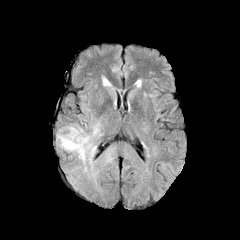
FLAIR MR image.
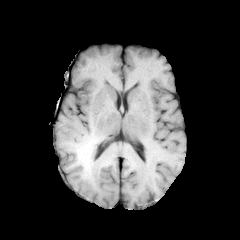
Same slice, T1-weighted MRI.
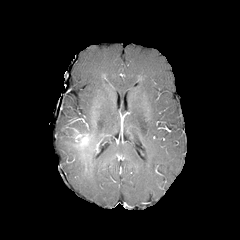
Post-contrast T1-weighted MRI.
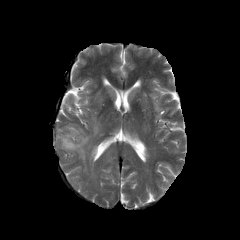
Same slice, T2-weighted MRI.
Image size 240x240 | Head
Findings:
• edema: 56, 120, 99, 171
• enhancing tumor: 74, 129, 84, 141
• non-enhancing tumor core: 70, 127, 95, 159